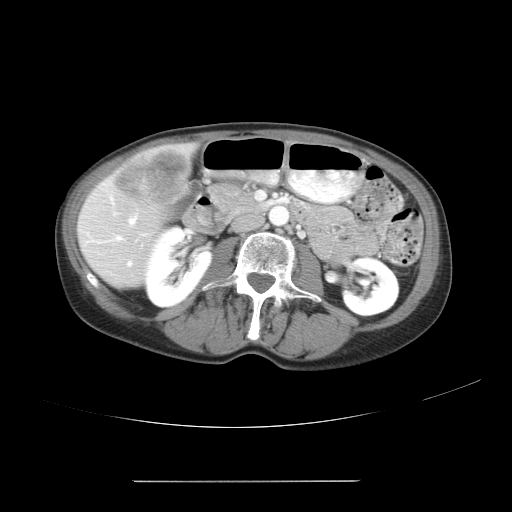
Abdomen, Computed tomography
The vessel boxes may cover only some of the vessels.
<segmentation>
  <hepatic_vessel>(128, 215, 135, 223), (113, 212, 116, 214), (115, 235, 120, 240), (141, 233, 147, 235), (127, 261, 130, 265), (110, 197, 112, 202)</hepatic_vessel>
  <liver_tumor>(112, 149, 189, 208)</liver_tumor>
</segmentation>